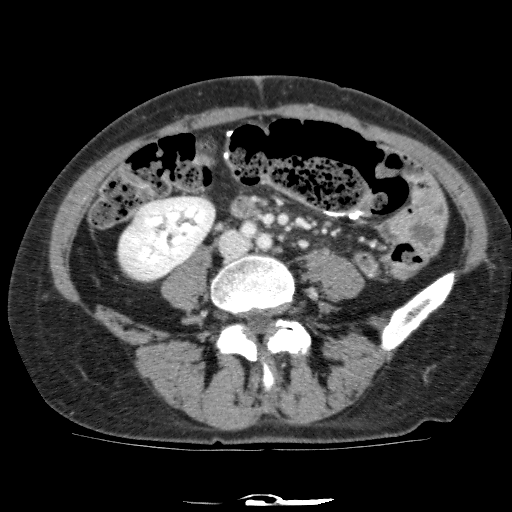

Abdomen. Computed tomography. kidney: l=119, t=197, r=214, b=279